Computed tomography; Abdomen 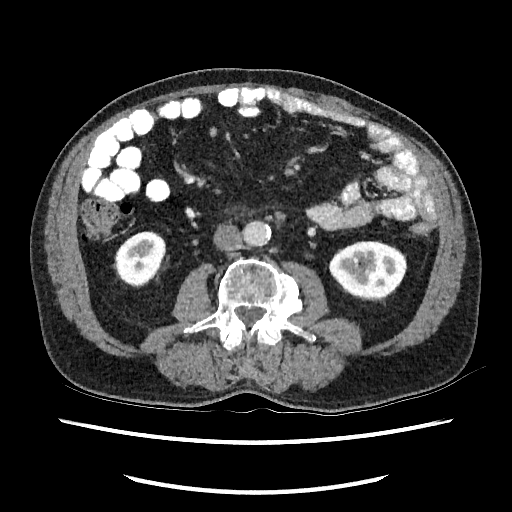

Kidney: [329,241,406,300], [114,232,165,286].